FLAIR MRI.
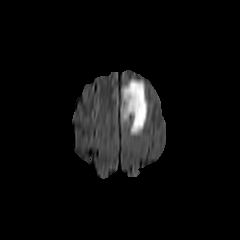
T1-weighted MRI.
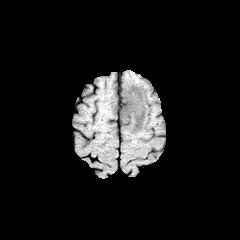
Post-contrast T1-weighted MR.
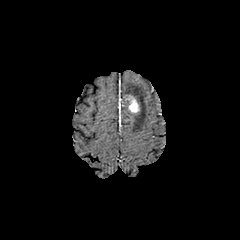
T2-weighted MR.
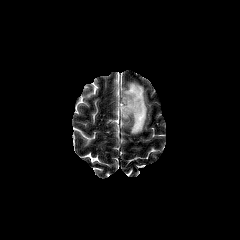
Head; Image size 240x240
Edema = [121, 79, 148, 135].
Enhancing tumor = [124, 95, 138, 113].